Computed tomography; Slice 32/46; 512x512; Liver
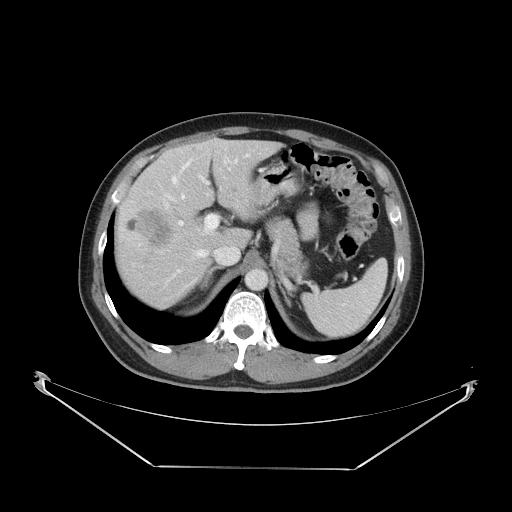 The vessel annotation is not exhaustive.
liver_tumor:
  - 135, 208, 174, 250
hepatic_vessel:
  - 183, 162, 188, 168
  - 179, 221, 182, 225
  - 174, 178, 176, 182
  - 199, 176, 207, 182
  - 194, 250, 207, 256